Image size 512x512; Abdomen; CT image 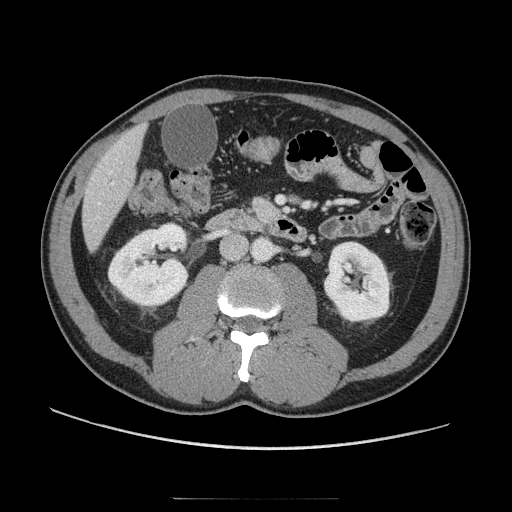
Pancreas — rect(250, 195, 285, 228).